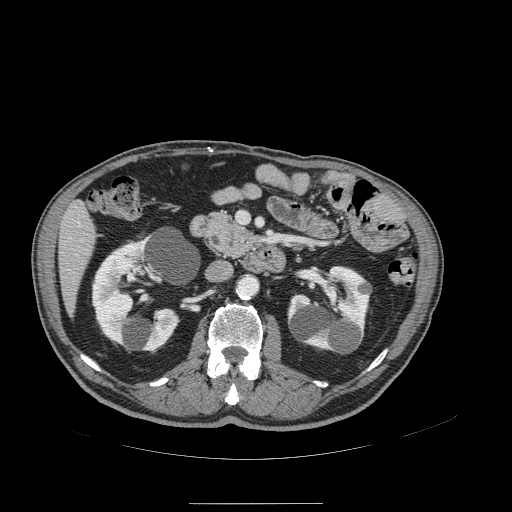 CT scan slice
Pancreas: bounding box (203,209,271,260).